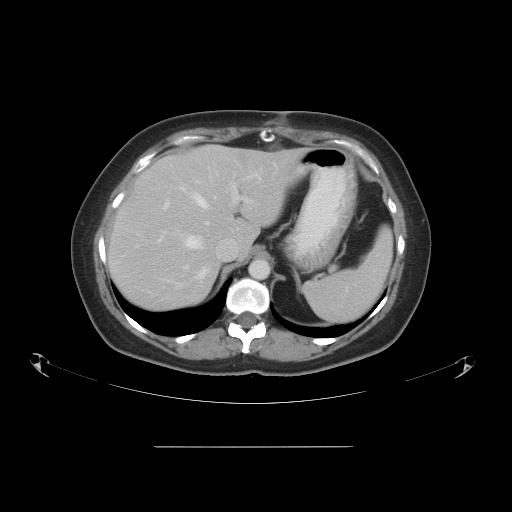 Computed tomography | 512x512 px

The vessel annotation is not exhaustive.
Hepatic vessel: bounding box region(246, 171, 260, 179); region(159, 230, 166, 241); region(198, 268, 207, 277); region(206, 221, 208, 223); region(179, 232, 182, 236); region(275, 164, 276, 166); region(231, 179, 252, 207); region(180, 187, 185, 190); region(184, 265, 188, 268); region(230, 204, 231, 206); region(164, 200, 169, 208); region(197, 181, 199, 182); region(193, 192, 207, 207); region(216, 239, 237, 254); region(185, 235, 202, 247).